FLAIR MR.
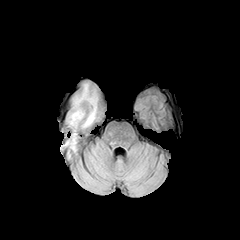
T1-weighted MR image.
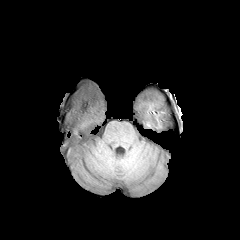
Post-contrast T1-weighted MRI.
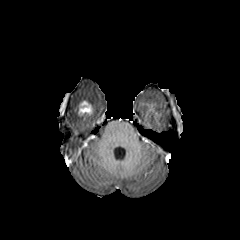
T2-weighted magnetic resonance.
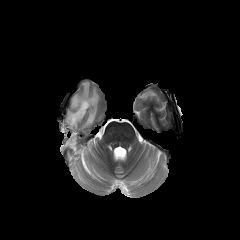
2 edema regions appear at <bbox>64, 133, 77, 152</bbox>, <bbox>67, 84, 98, 129</bbox>. The enhancing tumor lies within <bbox>78, 101, 91, 115</bbox>.